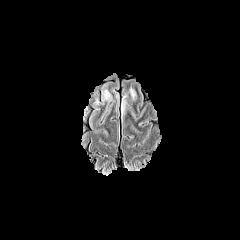
FLAIR MR.
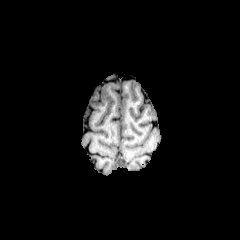
Same slice, T1-weighted MRI.
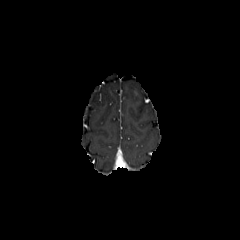
Post-contrast T1-weighted magnetic resonance of the same slice.
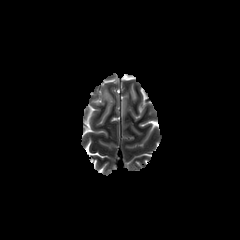
T2-weighted MR of the same slice.
Brain
2 edema regions appear at (x1=121, y1=97, x2=127, y2=115), (x1=102, y1=89, x2=112, y2=105).